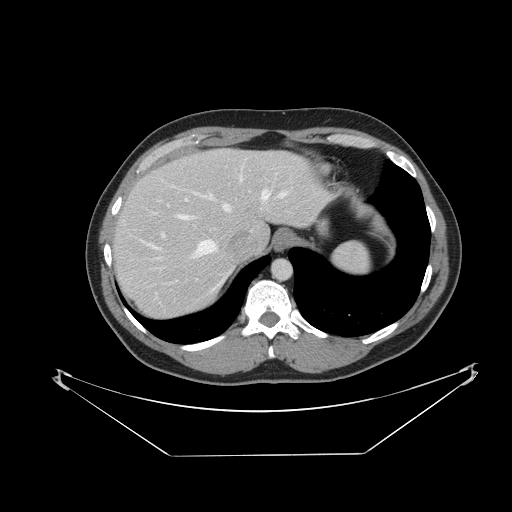
CT slice
The spleen is located at [x1=333, y1=242, x2=370, y2=276].